Lung | CT | Image size 512x512 | Slice 178/260
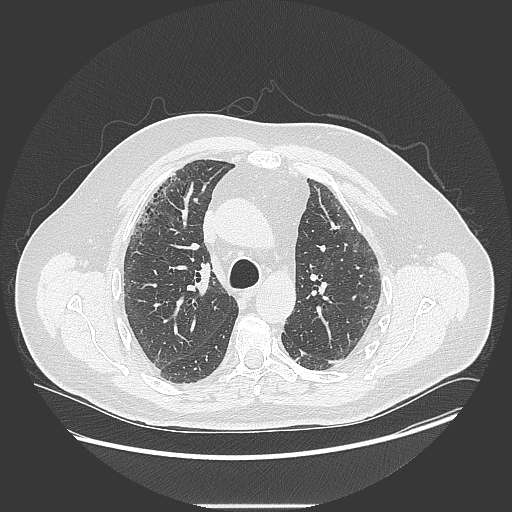 lung_tumor:
  - bbox=[286, 337, 308, 363]